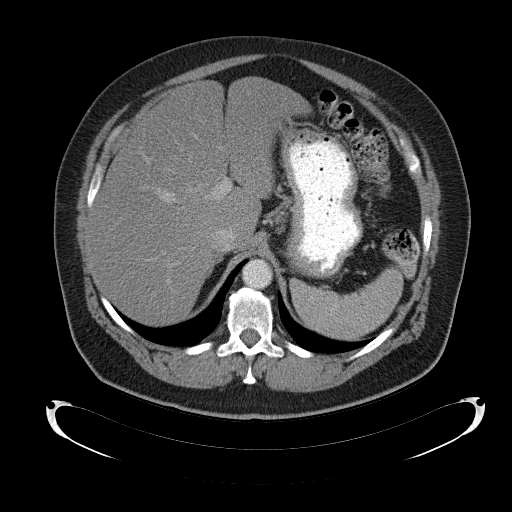
CT scan slice, Abdomen

The spleen is located at <bbox>292, 270, 402, 341</bbox>.